Liver; CT image; Slice 276/333
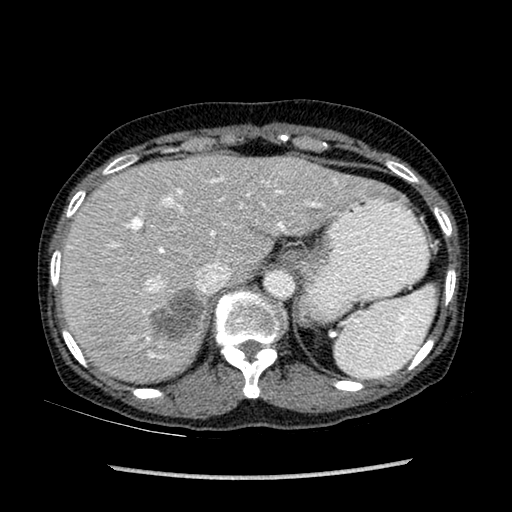

Liver lesion at [147,289,204,341].
Liver at [60,156,377,382].